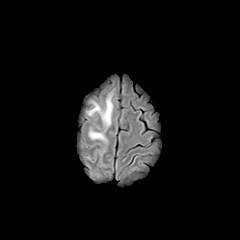
FLAIR magnetic resonance.
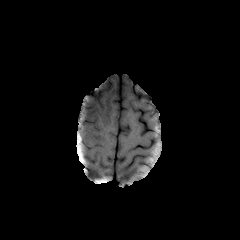
T1-weighted MR of the same slice.
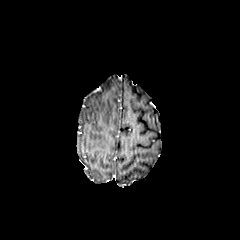
Post-contrast T1-weighted MR image.
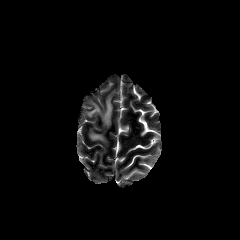
T2-weighted MR.
Brain, 240x240 px
* edema: 87:96:113:126, 90:131:105:140